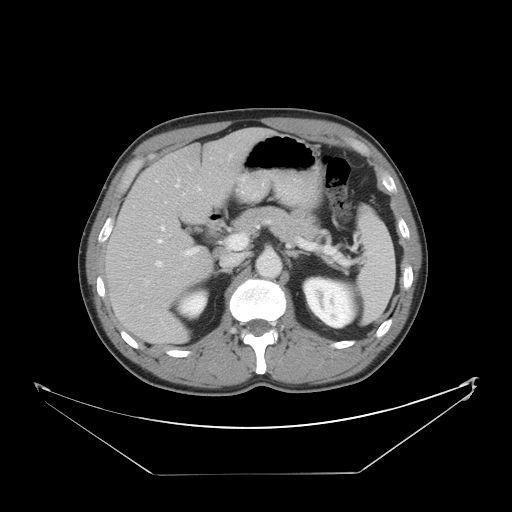

Abdomen; Computed tomography

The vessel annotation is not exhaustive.
Hepatic vessel — bbox(180, 249, 193, 256); bbox(155, 261, 162, 266); bbox(161, 226, 164, 230); bbox(229, 154, 231, 158); bbox(157, 239, 161, 242); bbox(175, 178, 179, 187); bbox(145, 280, 148, 283); bbox(196, 185, 201, 190); bbox(182, 192, 184, 195).